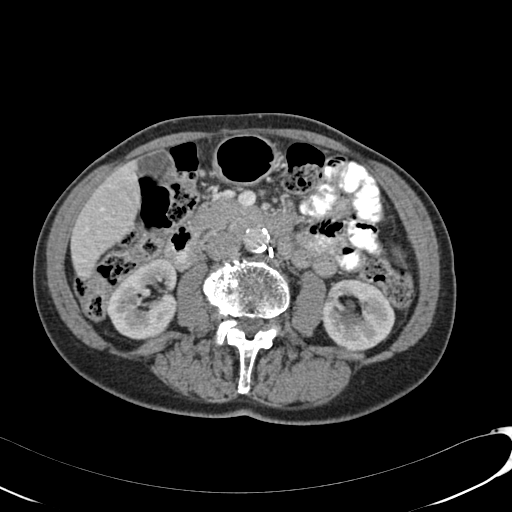 CT scan slice; 512x512
{"kidney": ["box=[107, 259, 175, 338]", "box=[322, 280, 394, 350]"], "liver": ["box=[72, 161, 139, 279]"]}